512x512 px. Computed tomography. Liver. Field of view 437 mm wide, 0.80 mm slice spacing.
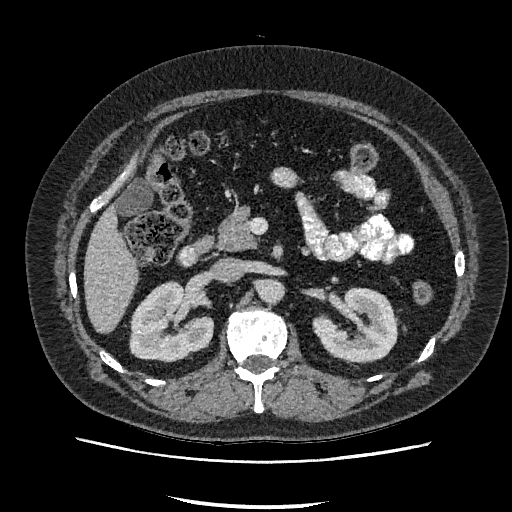

• kidney: 130, 283, 212, 360; 314, 289, 396, 360
• liver: 84, 205, 138, 332